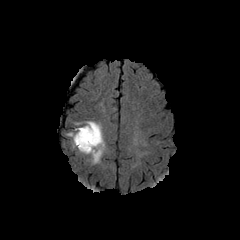
FLAIR MR image.
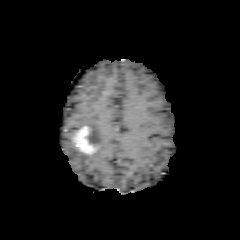
T1-weighted magnetic resonance of the same slice.
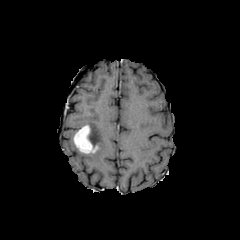
Same slice, post-contrast T1-weighted MRI.
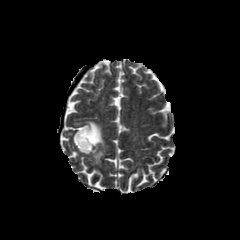
T2-weighted magnetic resonance.
{
  "edema": [
    "box=[83, 121, 104, 163]"
  ],
  "non-enhancing_tumor_core": [
    "box=[88, 128, 95, 145]"
  ],
  "enhancing_tumor": [
    "box=[73, 124, 98, 153]"
  ]
}